240x240 px
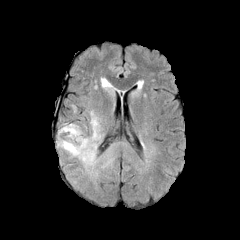
FLAIR magnetic resonance.
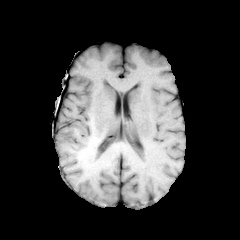
T1-weighted MR image of the same slice.
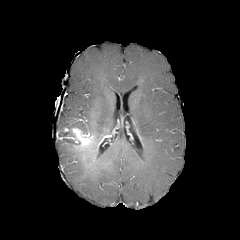
Post-contrast T1-weighted MR image.
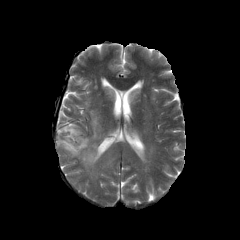
Same slice, T2-weighted MR.
{"enhancing_tumor": ["(left=64, top=127, right=94, bottom=150)"], "non-enhancing_tumor_core": ["(left=80, top=126, right=99, bottom=166)", "(left=57, top=123, right=77, bottom=149)"], "edema": ["(left=60, top=108, right=103, bottom=142)", "(left=100, top=77, right=117, bottom=96)", "(left=56, top=140, right=114, bottom=178)"]}